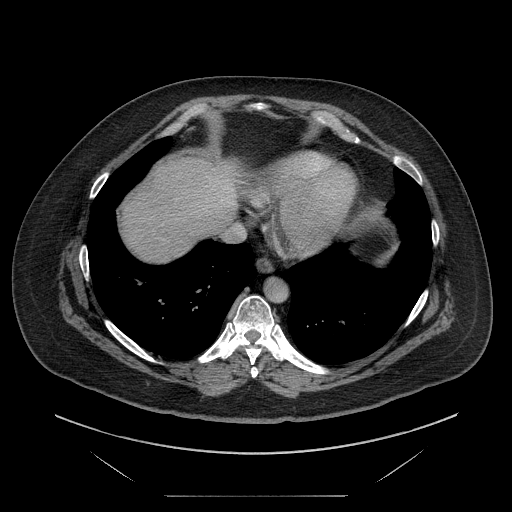 CT slice
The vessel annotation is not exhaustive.
2 hepatic vessel regions are bounded by left=231, top=225, right=244, bottom=236; left=222, top=231, right=229, bottom=237.